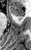 Medial temporal lobe. Magnetic resonance.
The anterior hippocampus appears at <bbox>10, 6, 24, 15</bbox>.